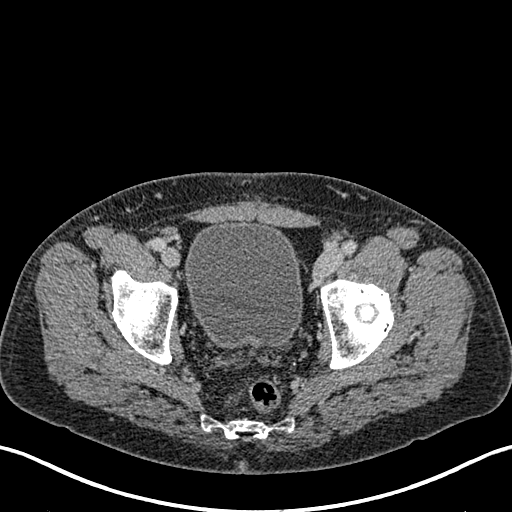

CT slice, Lower abdomen
The urinary bladder lies within 185,219,302,347.